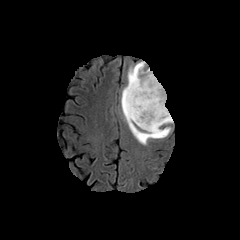
FLAIR MRI.
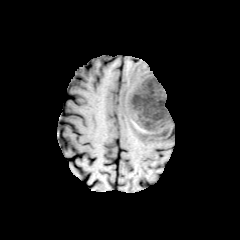
T1-weighted MRI.
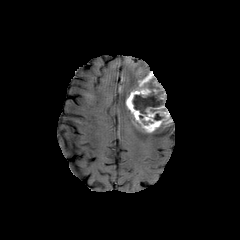
Post-contrast T1-weighted MR image.
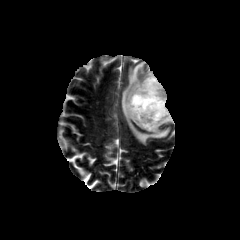
T2-weighted magnetic resonance of the same slice.
Brain.
Findings:
- enhancing tumor: rect(126, 71, 173, 133); rect(153, 79, 166, 102)
- edema: rect(120, 61, 172, 145)
- non-enhancing tumor core: rect(154, 113, 163, 120); rect(132, 78, 164, 114)